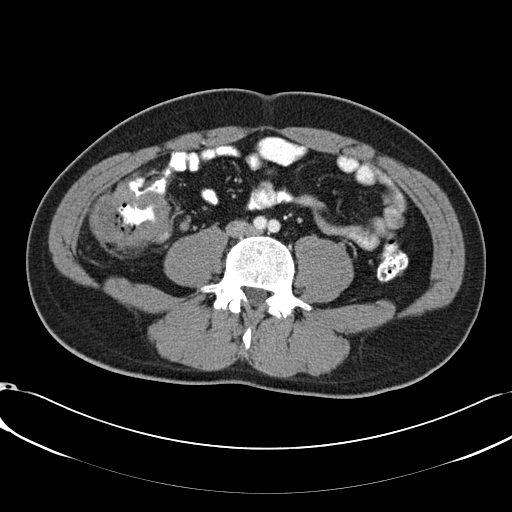

CT slice, 512x512 px
The colon tumor is located at [89,181,169,247].